Slice 52 of 110; Abdomen; CT scan slice
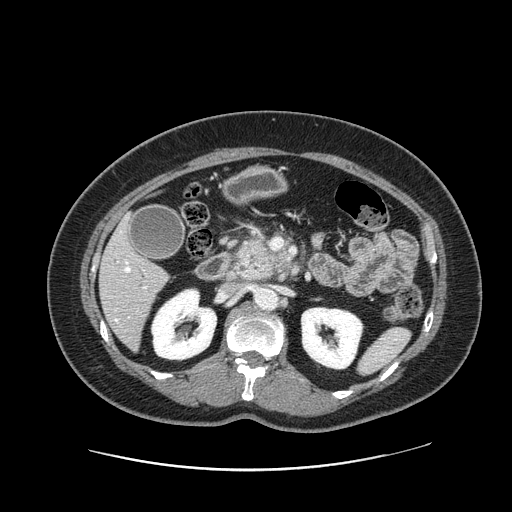 pancreatic_tumor:
  - 240, 241, 270, 270
pancreas:
  - 235, 237, 287, 279